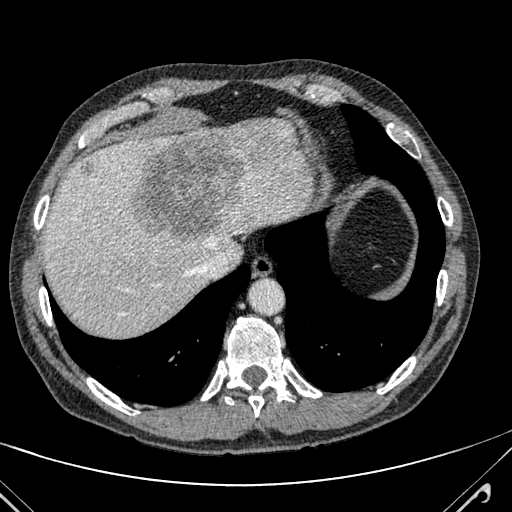 Image size 512x512. CT image. 2 hepatic lesion regions appear at <box>82,163,92,177</box>, <box>132,135,244,244</box>. The liver is located at <box>45,120,312,336</box>.